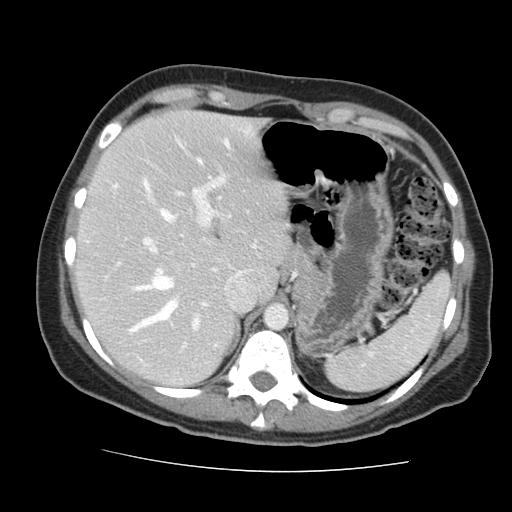 CT image. Abdomen.

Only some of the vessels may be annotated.
8 hepatic vessel regions are bounded by {"x1": 197, "y1": 159, "x2": 200, "y2": 163}, {"x1": 132, "y1": 270, "x2": 172, "y2": 290}, {"x1": 202, "y1": 304, "x2": 205, "y2": 305}, {"x1": 144, "y1": 238, "x2": 154, "y2": 251}, {"x1": 193, "y1": 318, "x2": 197, "y2": 328}, {"x1": 129, "y1": 301, "x2": 176, "y2": 332}, {"x1": 225, "y1": 140, "x2": 227, "y2": 146}, {"x1": 193, "y1": 178, "x2": 223, "y2": 223}.